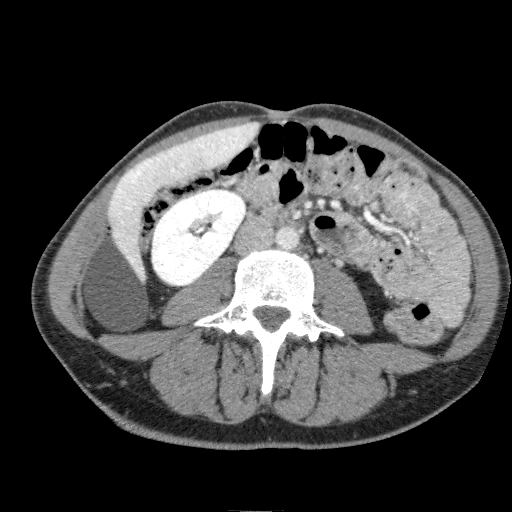
Abdomen. CT.
The kidney appears at rect(152, 190, 244, 284). The liver appears at rect(109, 122, 258, 282).